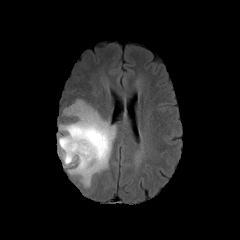
FLAIR MR image.
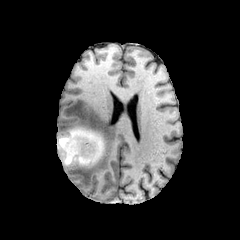
T1-weighted magnetic resonance.
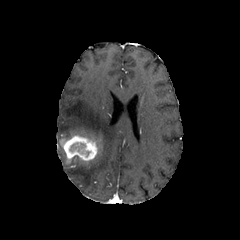
Same slice, post-contrast T1-weighted magnetic resonance.
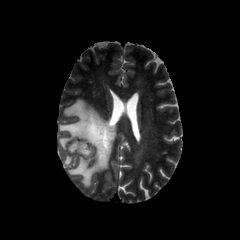
T2-weighted magnetic resonance.
Brain; Image size 240x240
non-enhancing tumor core: x1=59 y1=131 x2=102 y2=157, x1=63 y1=150 x2=96 y2=163, x1=69 y1=142 x2=90 y2=157 | enhancing tumor: x1=64 y1=136 x2=96 y2=159 | edema: x1=59 y1=100 x2=116 y2=186